Slice index 66, Head
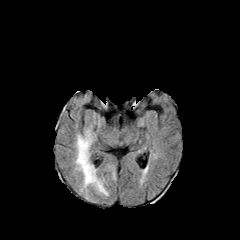
FLAIR MRI.
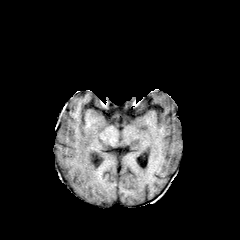
T1-weighted MR.
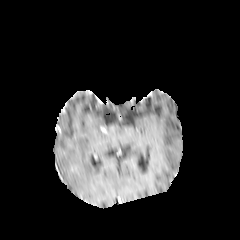
Same slice, post-contrast T1-weighted MR.
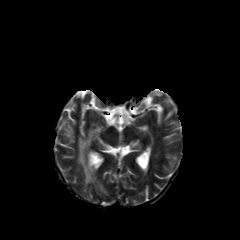
T2-weighted MR.
The edema is bounded by bbox(74, 129, 108, 195).